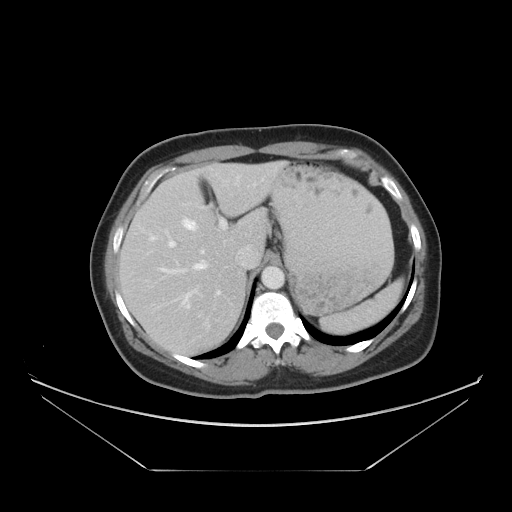
Liver. CT image. 512x512.

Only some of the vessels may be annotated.
Hepatic vessel at 201, 250, 203, 252; 197, 266, 202, 266; 169, 242, 174, 246; 184, 201, 204, 208.